Slice 404/846; CT

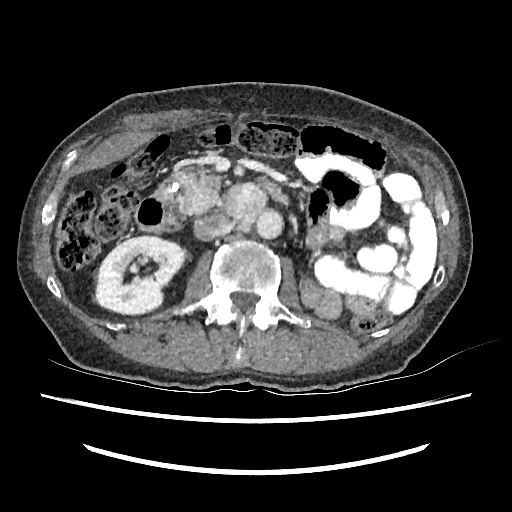

Kidney: bounding box 96,236,183,313.